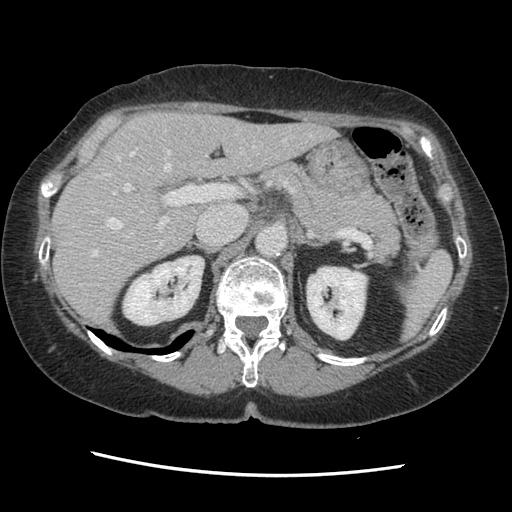 Computed tomography
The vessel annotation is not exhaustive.
Top 15 of 17 hepatic vessel regions at 164:184:236:204, 164:164:170:170, 100:173:109:175, 158:216:168:229, 123:183:133:190, 92:249:97:255, 131:231:133:233, 130:152:134:155, 116:156:120:159, 107:218:122:228, 113:191:116:193, 159:241:162:246, 167:150:170:153, 252:144:254:147, 241:151:243:153.